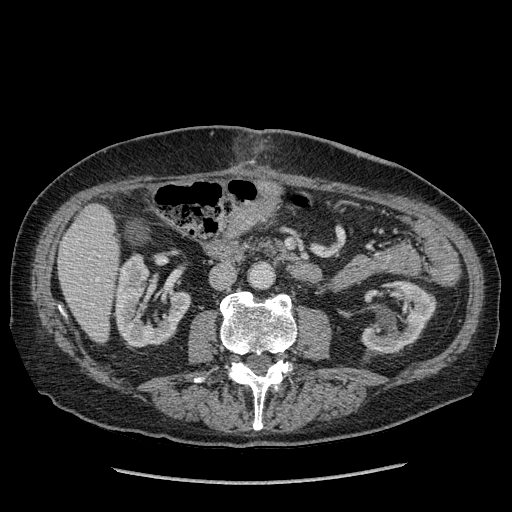

Abdomen | CT slice
kidney:
  - [116,255,189,346]
  - [362,281,435,352]
  - [365,290,380,301]
liver:
  - [58,204,118,342]